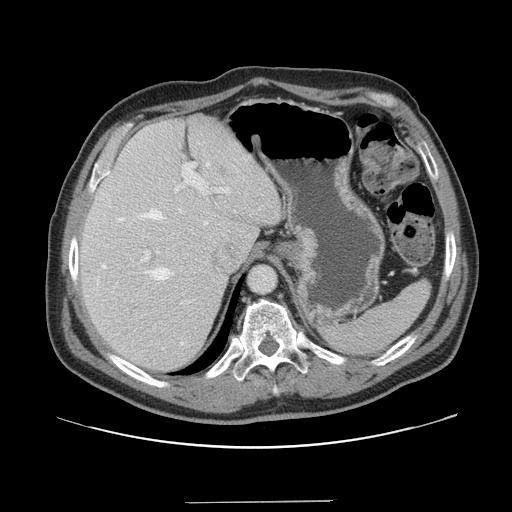

512x512 px, CT slice
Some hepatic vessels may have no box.
Hepatic vessel = 148, 268, 172, 279; 215, 188, 229, 192; 137, 208, 164, 219; 117, 218, 124, 221; 175, 163, 207, 194; 206, 162, 209, 165; 141, 250, 149, 261; 204, 221, 207, 224; 102, 264, 105, 267.
Liver tumor = 218, 169, 226, 175.